Computed tomography

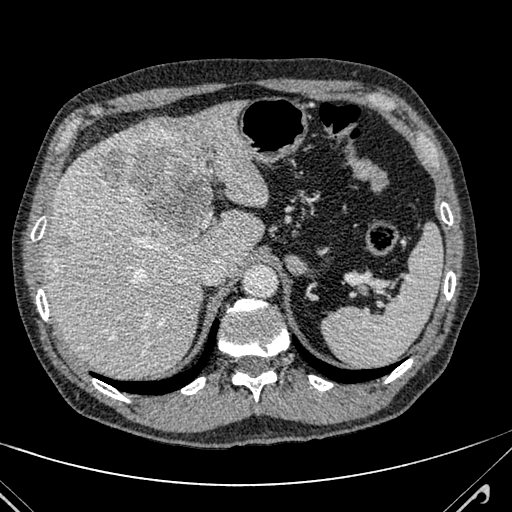

liver:
  - <bbox>46, 102, 265, 376</bbox>
focal_liver_lesion:
  - <bbox>98, 141, 217, 238</bbox>
  - <bbox>54, 238, 70, 248</bbox>